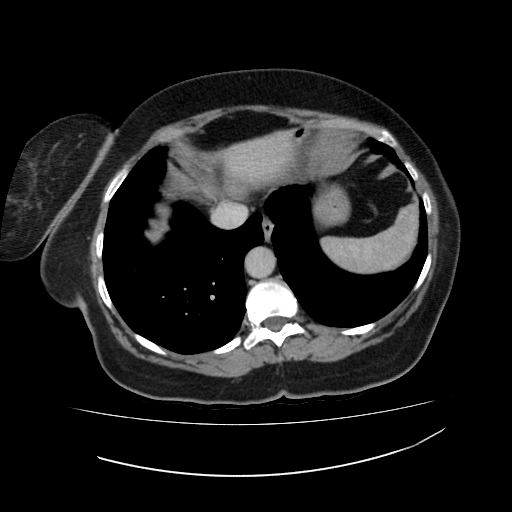
CT slice; 512x512 px
• liver: l=204, t=167, r=213, b=177; l=209, t=132, r=288, b=182